Brain | Image width 240 mm | Slice index 61 | 240x240 px
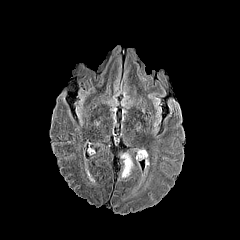
FLAIR MR.
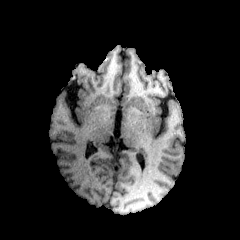
T1-weighted MR.
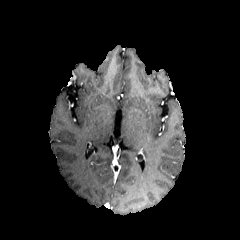
Same slice, post-contrast T1-weighted magnetic resonance.
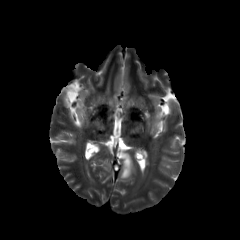
T2-weighted magnetic resonance of the same slice.
Segmented structures:
• edema: <box>121,153,133,178</box>, <box>153,118,160,127</box>, <box>142,148,148,167</box>